Slice 184 of 241; Lung; Computed tomography

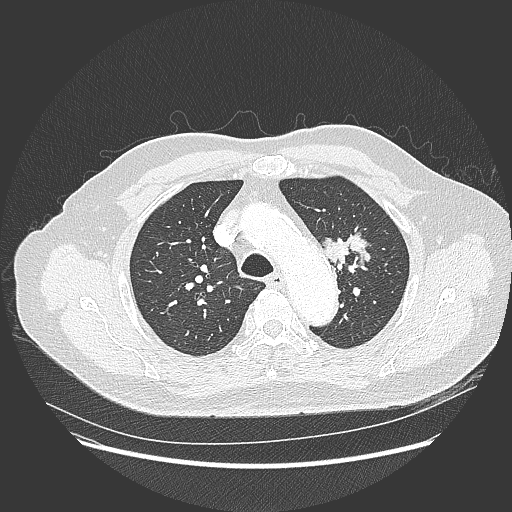

<segmentation>
  <lung_tumor>region(320, 227, 371, 271)</lung_tumor>
</segmentation>